FLAIR magnetic resonance.
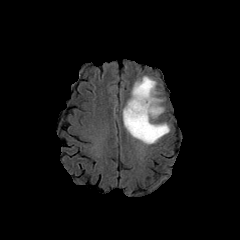
T1-weighted MR image.
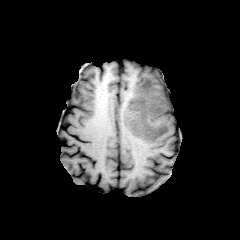
Post-contrast T1-weighted MRI.
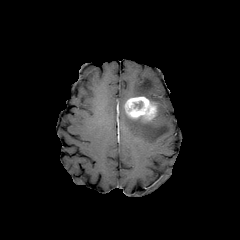
T2-weighted MR.
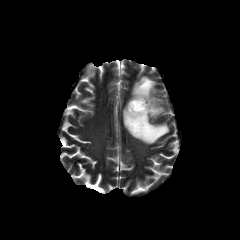
Head
2 edema regions appear at <box>131,76,164,116</box>, <box>122,108,169,144</box>. The enhancing tumor is bounded by <box>125,97,157,121</box>.